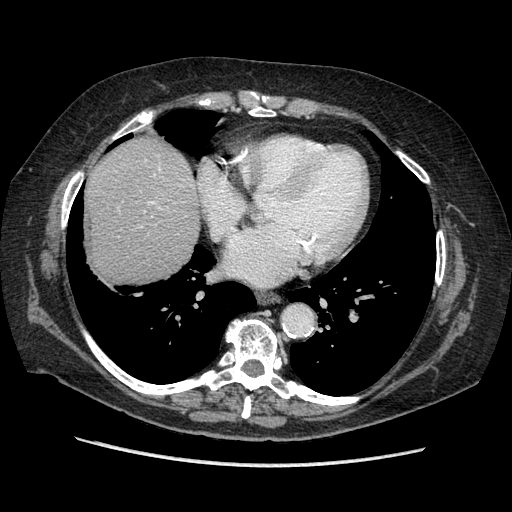 Image size 512x512. CT slice.

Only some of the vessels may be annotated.
hepatic vessel: [x1=149, y1=202, x2=151, y2=203]